Slice 98/155. Brain. Image size 240x240.
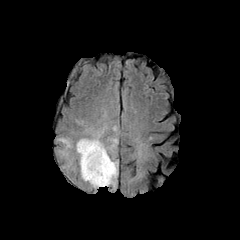
FLAIR magnetic resonance.
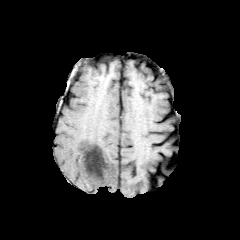
Same slice, T1-weighted MRI.
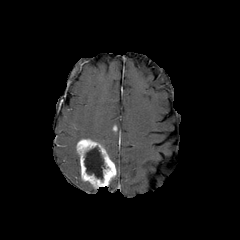
Same slice, post-contrast T1-weighted MR.
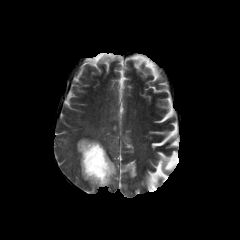
T2-weighted MRI of the same slice.
The enhancing tumor lies within bbox=[77, 139, 116, 187]. The edema is at bbox=[55, 107, 120, 190]. The non-enhancing tumor core is located at bbox=[84, 146, 106, 181].